MRI, Medial temporal lobe, 34x51 px
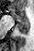 The posterior hippocampus is bounded by 16 23 29 35. 2 anterior hippocampus regions are bounded by 16 13 29 23, 11 11 15 17.